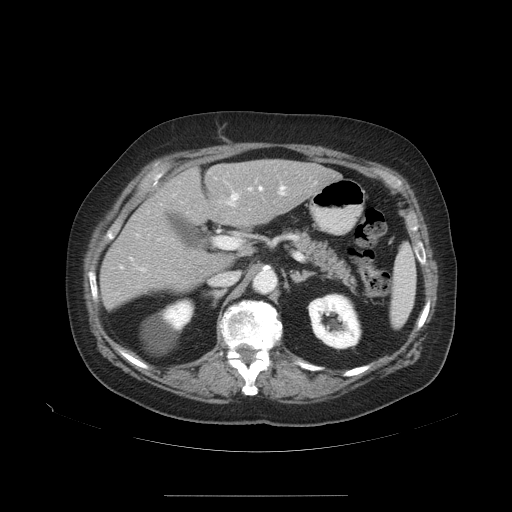 CT scan slice. Liver.

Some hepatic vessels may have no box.
hepatic vessel: (248,188,251,190), (258,187,261,190), (137,267,144,271), (120,266,122,268), (172,194,174,196), (226,191,237,206), (214,237,240,248), (278,186,284,194)